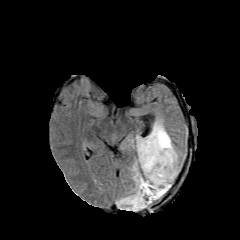
FLAIR MR.
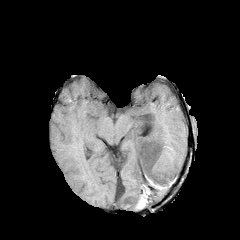
Same slice, T1-weighted MR.
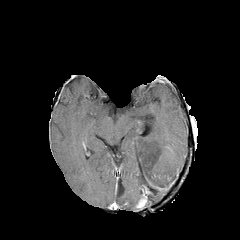
Post-contrast T1-weighted MR.
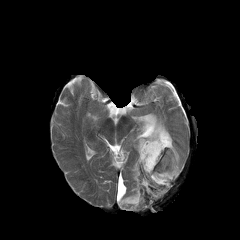
T2-weighted MRI.
{
  "non-enhancing_tumor_core": [
    "155 182 170 190"
  ],
  "edema": [
    "116 118 180 210"
  ]
}